FLAIR MR.
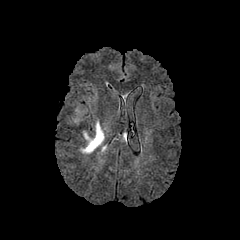
T1-weighted MR image.
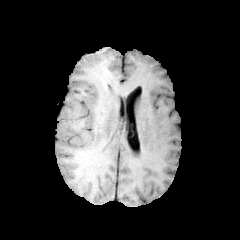
Post-contrast T1-weighted MR.
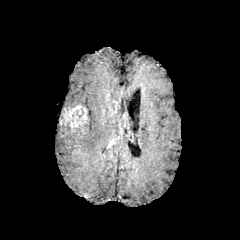
T2-weighted MR image.
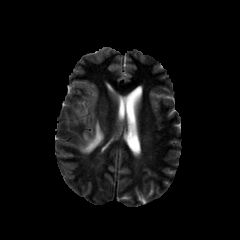
Brain
The non-enhancing tumor core is bounded by 58, 106, 86, 126. The edema is located at 80, 119, 104, 154.